Field of view 240 mm wide, 1.00 mm slice spacing; Slice index 86
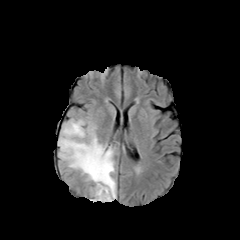
FLAIR MR image.
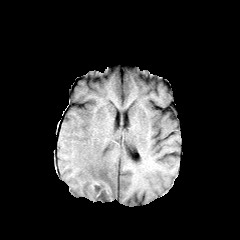
T1-weighted MR.
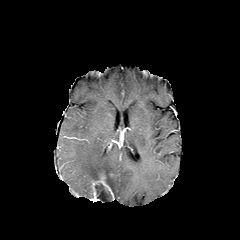
Post-contrast T1-weighted MR of the same slice.
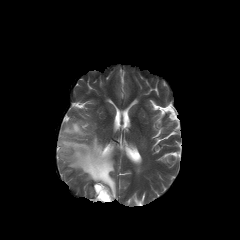
Same slice, T2-weighted MR.
enhancing tumor: (98, 178, 113, 197) | non-enhancing tumor core: (93, 168, 112, 200) | edema: (58, 119, 116, 199)